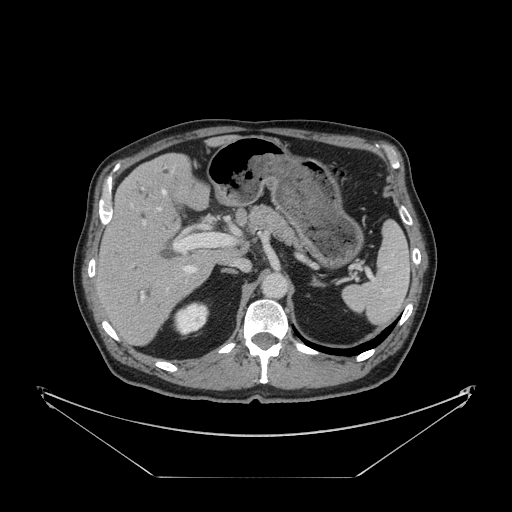

CT; Abdomen

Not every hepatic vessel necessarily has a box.
6 hepatic vessel regions are located at (x1=162, y1=190, x2=165, y2=194), (x1=142, y1=221, x2=144, y2=224), (x1=157, y1=207, x2=160, y2=210), (x1=173, y1=233, x2=233, y2=252), (x1=184, y1=266, x2=195, y2=272), (x1=141, y1=292, x2=143, y2=299).